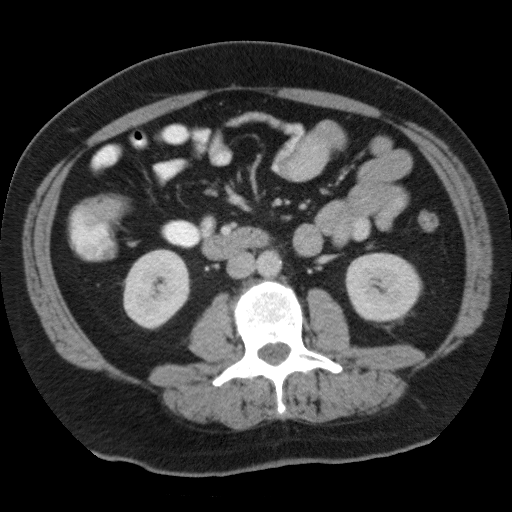

CT image, Image size 512x512
Colon tumor: bounding box 80 199 115 225, 100 250 112 259, 82 244 96 258.